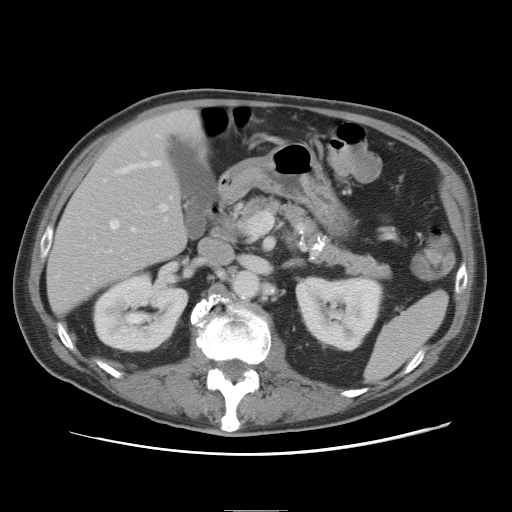

Liver. CT.

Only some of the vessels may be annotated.
Hepatic vessel: bbox=[189, 113, 193, 117]; bbox=[56, 276, 58, 277]; bbox=[170, 196, 172, 198]; bbox=[111, 220, 119, 228]; bbox=[116, 164, 141, 173]; bbox=[157, 135, 159, 137]; bbox=[86, 287, 88, 289]; bbox=[108, 250, 110, 252]; bbox=[165, 218, 167, 220]; bbox=[160, 205, 167, 211]; bbox=[151, 161, 159, 166]; bbox=[178, 111, 185, 114]; bbox=[132, 228, 135, 231].